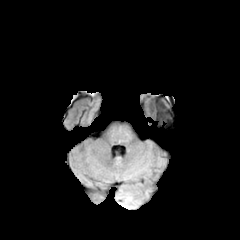
FLAIR magnetic resonance.
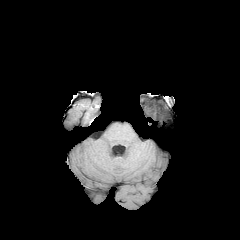
T1-weighted MR.
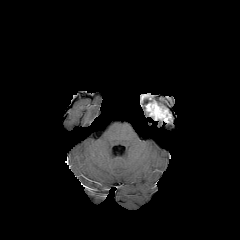
Post-contrast T1-weighted MR image.
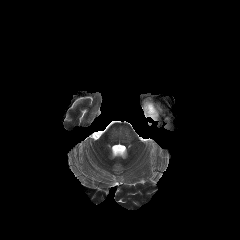
T2-weighted MR image.
Brain
{
  "enhancing_tumor": [
    "146,105,156,118"
  ]
}